FLAIR magnetic resonance.
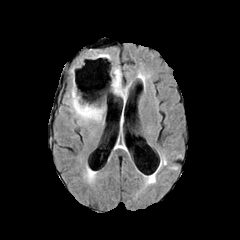
T1-weighted MR image.
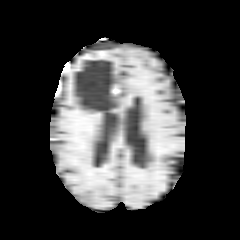
Post-contrast T1-weighted MR image.
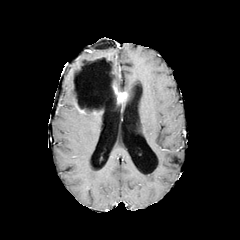
T2-weighted MR image.
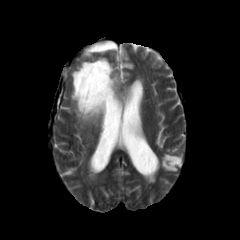
The enhancing tumor lies within l=114, t=85, r=127, b=100. 5 edema regions are located at l=110, t=66, r=131, b=93; l=68, t=82, r=103, b=125; l=87, t=169, r=95, b=178; l=160, t=156, r=173, b=169; l=137, t=73, r=145, b=83. The non-enhancing tumor core is located at l=74, t=70, r=115, b=116.